CT scan slice; Image width 436 mm
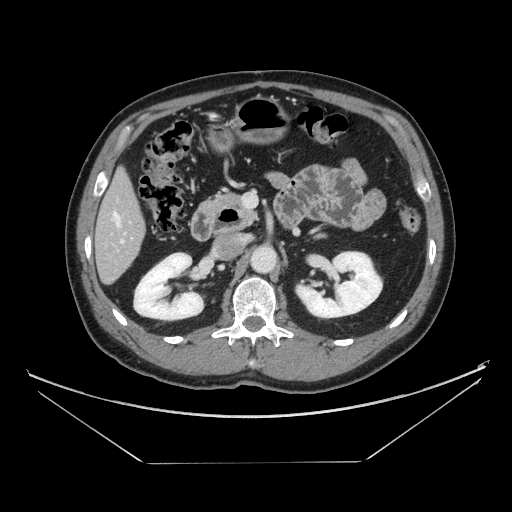

Pancreas at (218, 192, 255, 224).